Liver. Image size 512x512. Image width 399 mm. CT image. 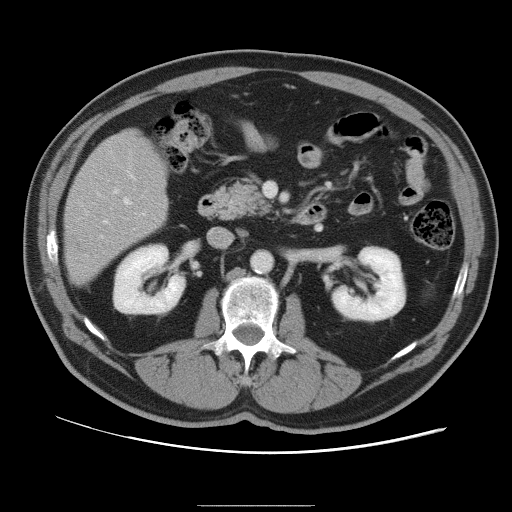
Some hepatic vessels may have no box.
Annotated regions:
• hepatic vessel: 104 219 108 223, 127 171 135 180, 97 192 100 195, 113 189 118 193, 124 198 131 204, 142 213 145 214, 85 210 88 214, 100 236 102 237
• liver tumor: 68 238 78 248